FLAIR MR image.
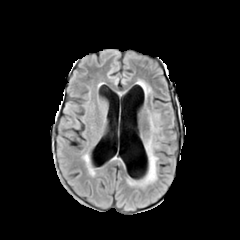
T1-weighted MR image.
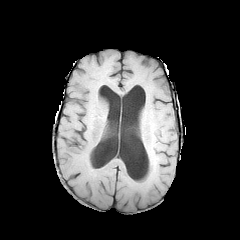
Post-contrast T1-weighted MRI.
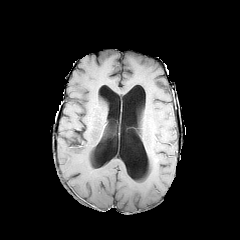
T2-weighted MR.
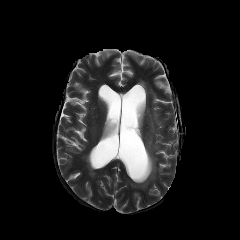
Image size 240x240
<segmentation>
  <edema>box(132, 139, 157, 186); box(141, 81, 149, 95)</edema>
</segmentation>